Head; 240x240; Slice 101 of 155
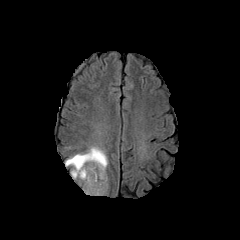
FLAIR MR image.
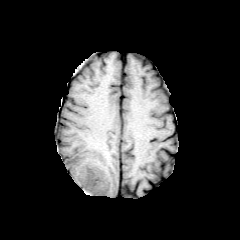
T1-weighted MRI of the same slice.
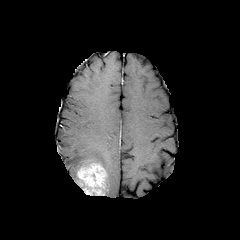
Post-contrast T1-weighted MRI of the same slice.
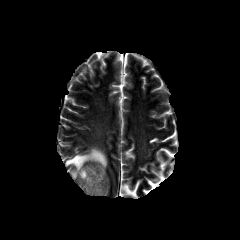
T2-weighted MRI.
Edema: bounding box {"x1": 65, "y1": 146, "x2": 107, "y2": 178}.
Enhancing tumor: bounding box {"x1": 76, "y1": 164, "x2": 106, "y2": 195}.